FLAIR magnetic resonance.
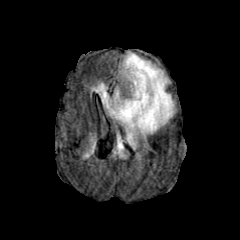
T1-weighted MRI.
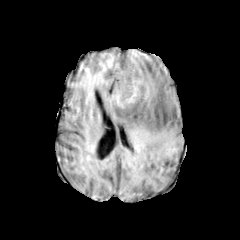
Post-contrast T1-weighted magnetic resonance.
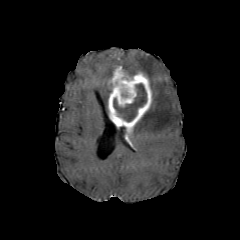
T2-weighted MRI.
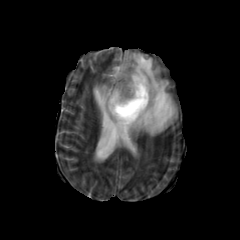
The enhancing tumor lies within box=[108, 65, 151, 128]. 3 edema regions are bounded by box=[92, 83, 108, 111]; box=[116, 134, 123, 150]; box=[123, 51, 174, 134]. The non-enhancing tumor core appears at box=[113, 83, 146, 121].